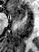 MR image, Image size 39x52

Anterior hippocampus — x1=10 y1=5 x2=25 y2=21.